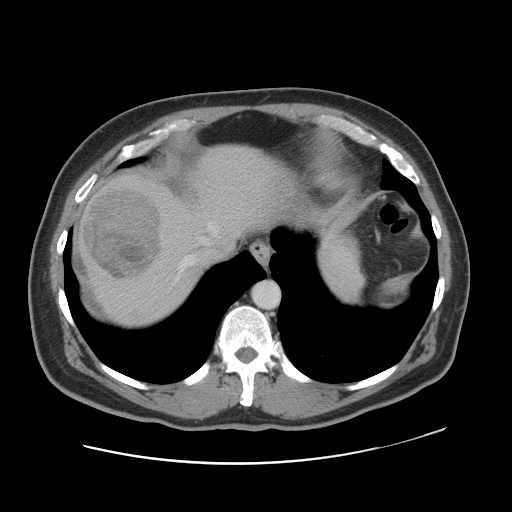
Liver, 512x512, CT scan slice
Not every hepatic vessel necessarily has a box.
3 hepatic vessel regions are bounded by <box>175,248,216,280</box>, <box>201,237,209,245</box>, <box>207,222,218,236</box>. The liver tumor appears at <box>82,186,162,282</box>.